FLAIR MRI.
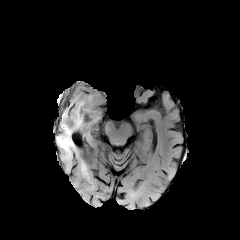
T1-weighted MRI.
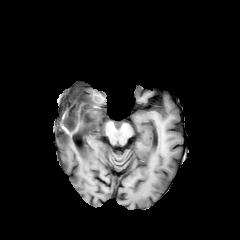
Post-contrast T1-weighted MRI.
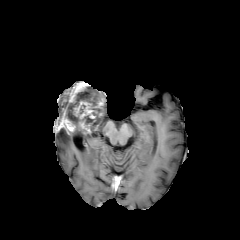
T2-weighted MR image.
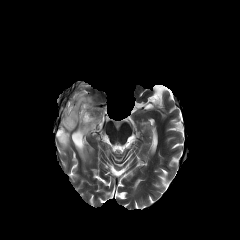
2 non-enhancing tumor core regions appear at (left=55, top=119, right=65, bottom=131), (left=61, top=84, right=95, bottom=131). 3 edema regions are bounded by (left=80, top=163, right=88, bottom=175), (left=81, top=88, right=103, bottom=123), (left=56, top=130, right=77, bottom=160). 3 enhancing tumor regions are bounded by (left=73, top=101, right=93, bottom=119), (left=80, top=121, right=89, bottom=133), (left=60, top=112, right=75, bottom=133).